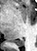
MR image. Image size 37x51. The posterior hippocampus is bounded by <box>12,39,23,46</box>.